FLAIR MR image.
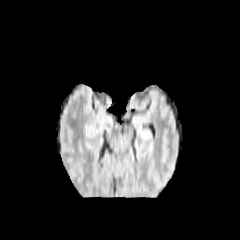
T1-weighted MR image.
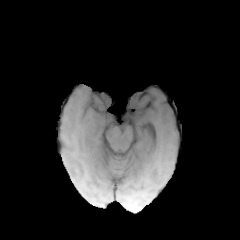
Post-contrast T1-weighted MRI.
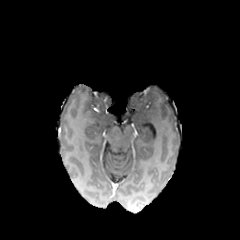
T2-weighted MR.
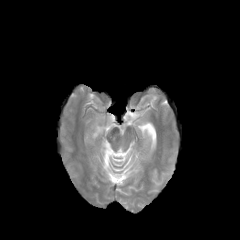
240x240
{
  "non-enhancing_tumor_core": [
    "[94, 95, 110, 107]"
  ]
}